Slice index 72 | Image size 240x240
FLAIR MRI.
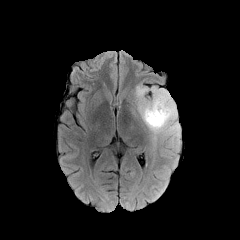
T1-weighted magnetic resonance.
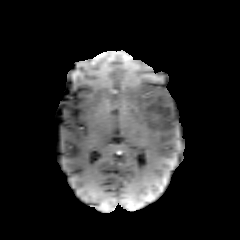
Post-contrast T1-weighted MRI.
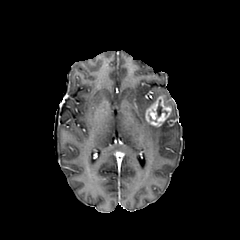
T2-weighted magnetic resonance.
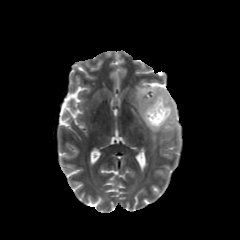
The enhancing tumor is at box(145, 94, 171, 127). The edema is at box(134, 82, 181, 158). The non-enhancing tumor core appears at box(157, 104, 162, 117).